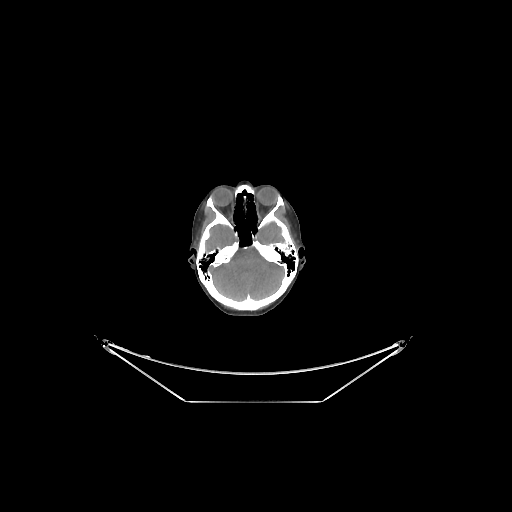

CT scan slice | Head
Brain: bounding box 252, 221, 285, 245; 205, 223, 238, 253; 206, 244, 284, 301.